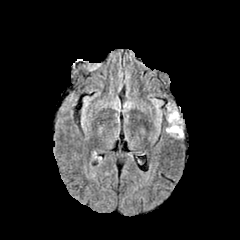
FLAIR MR image.
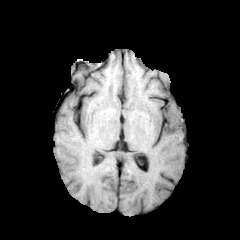
T1-weighted MRI.
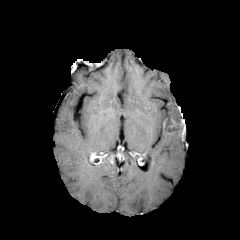
Post-contrast T1-weighted MR of the same slice.
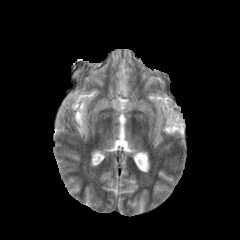
Same slice, T2-weighted MR image.
Brain.
Findings:
- edema: l=165, t=128, r=183, b=138; l=149, t=98, r=162, b=120; l=166, t=102, r=181, b=127
- non-enhancing tumor core: l=166, t=119, r=184, b=134